Field of view 360x360 mm; CT slice; Image size 512x512; Abdomen 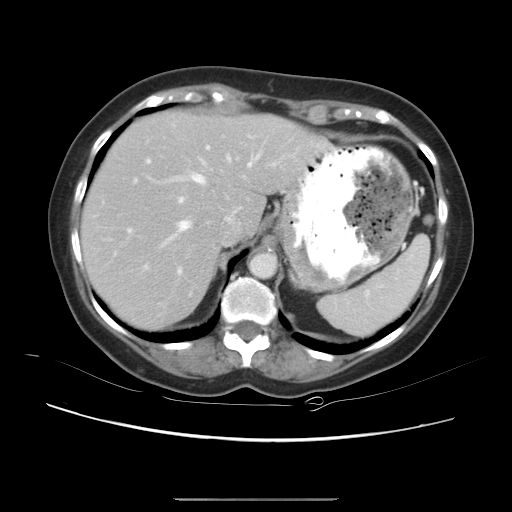 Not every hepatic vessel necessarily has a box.
Largest 15 of 21 hepatic vessel regions = (left=226, top=155, right=230, bottom=162), (left=232, top=209, right=238, bottom=213), (left=247, top=134, right=255, bottom=138), (left=198, top=158, right=205, bottom=165), (left=161, top=220, right=192, bottom=246), (left=127, top=228, right=132, bottom=232), (left=271, top=162, right=276, bottom=166), (left=178, top=268, right=181, bottom=273), (left=146, top=159, right=150, bottom=163), (left=147, top=177, right=153, bottom=181), (left=289, top=150, right=296, bottom=157), (left=142, top=264, right=148, bottom=271), (left=248, top=152, right=260, bottom=167), (left=178, top=198, right=183, bottom=203), (left=169, top=173, right=206, bottom=185).